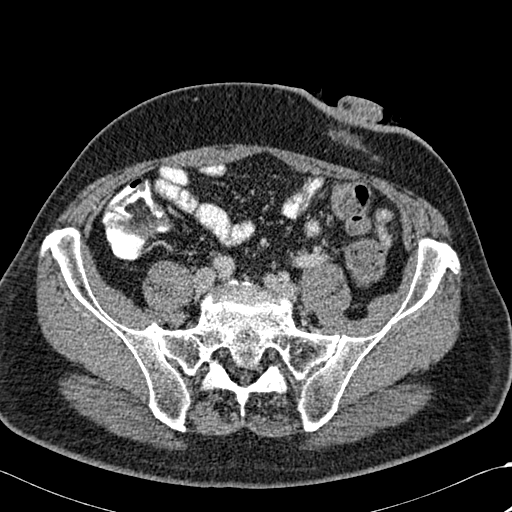 512x512 | Computed tomography
The bone appears at bbox(42, 228, 458, 430).